FLAIR MR.
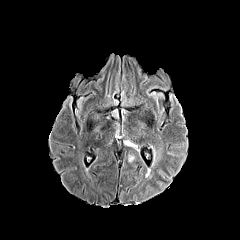
T1-weighted magnetic resonance.
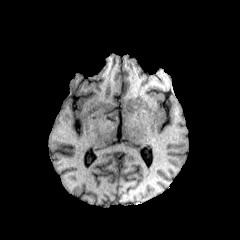
Post-contrast T1-weighted MR.
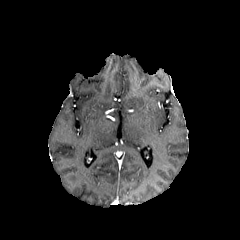
T2-weighted magnetic resonance.
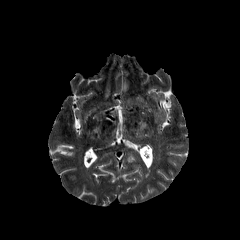
240x240 px, Head
edema:
  - 148 144 161 168